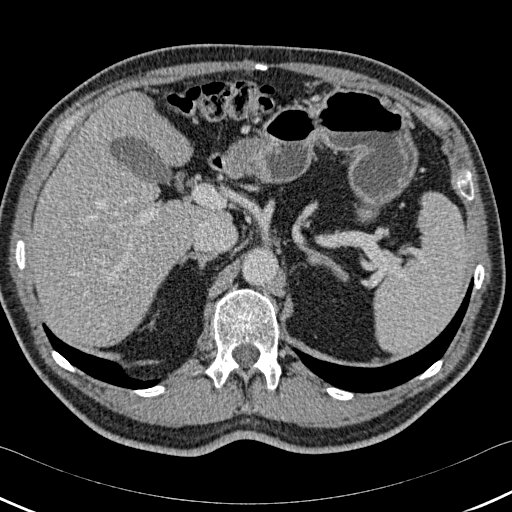
CT image.
bone: 133:386:164:396, 13:240:24:269, 457:171:473:199, 474:264:484:288, 52:351:74:371, 419:361:442:379, 205:289:280:389, 326:388:352:400 | lung: 42:323:161:389, 291:277:473:392 | liver: 33:91:222:346